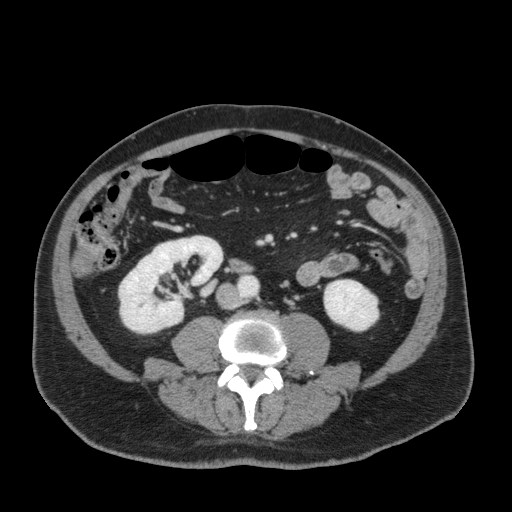
Abdomen; CT scan slice; Image size 512x512
2 kidney regions are bounded by region(324, 280, 377, 330); region(119, 236, 222, 332).